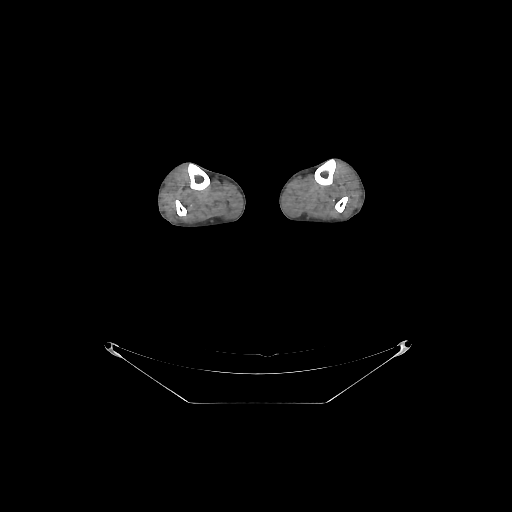
Computed tomography
bone: <box>314,159,335,185</box>, <box>175,200,186,216</box>, <box>335,196,347,212</box>, <box>188,163,209,190</box>